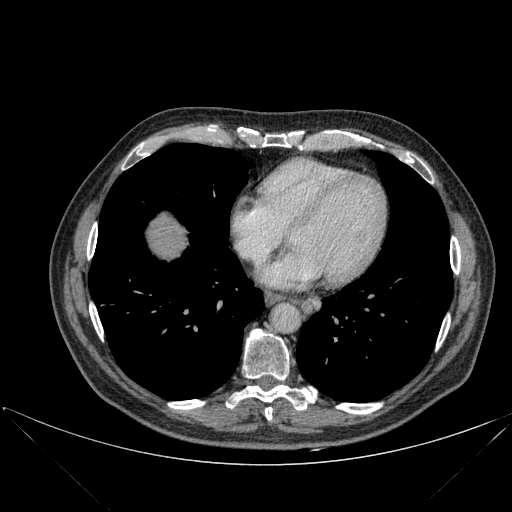

Computed tomography; 512x512
{"liver": ["148:216:184:256"], "bone": ["87:222:97:259", "436:316:450:348", "450:236:460:273", "324:130:367:141", "132:144:148:155", "89:304:103:340", "168:399:204:409", "244:329:288:379", "233:385:316:409", "262:132:300:147", "336:403:381:413", "406:153:413:162", "239:127:258:134", "265:407:272:420"], "lung": ["88:143:263:399", "296:151:452:402"]}